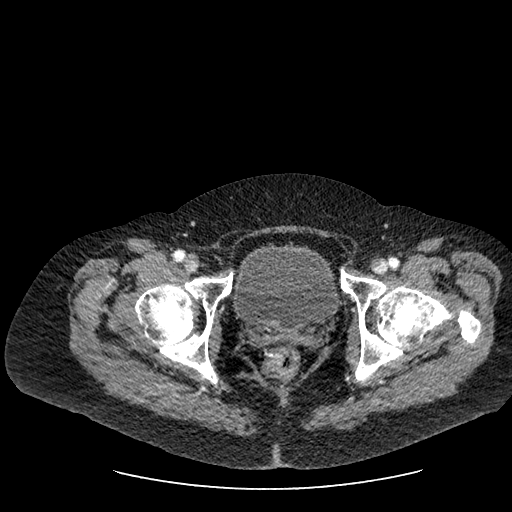
CT image | Pelvis
Urinary bladder — 230 243 340 335.